Slice 119 of 152; Abdomen; CT slice
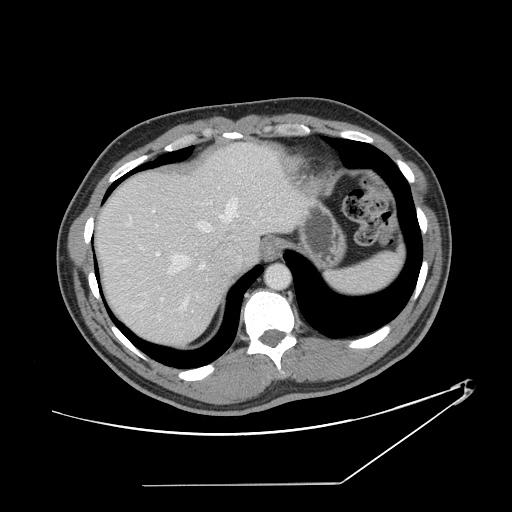
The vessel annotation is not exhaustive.
Hepatic vessel: (x1=129, y1=215, x2=131, y2=220), (x1=177, y1=297, x2=188, y2=309), (x1=140, y1=247, x2=142, y2=248), (x1=260, y1=213, x2=261, y2=215), (x1=199, y1=221, x2=212, y2=232), (x1=200, y1=264, x2=203, y2=267), (x1=168, y1=255, x2=188, y2=273), (x1=220, y1=199, x2=237, y2=222), (x1=161, y1=298, x2=163, y2=301), (x1=156, y1=252, x2=159, y2=254), (x1=209, y1=202, x2=211, y2=203), (x1=127, y1=223, x2=129, y2=225), (x1=195, y1=253, x2=196, y2=254).